CT slice; Slice 60/138
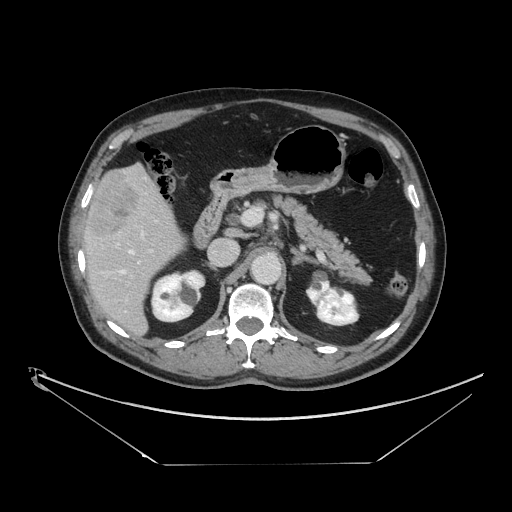
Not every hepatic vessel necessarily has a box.
The liver tumor appears at l=87, t=170, r=140, b=236. 6 hepatic vessel regions are located at l=129, t=250, r=133, b=253; l=150, t=249, r=151, b=251; l=138, t=261, r=140, b=263; l=115, t=243, r=118, b=246; l=119, t=270, r=126, b=273; l=141, t=233, r=143, b=237.